FLAIR MR image.
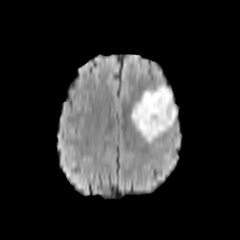
T1-weighted MR.
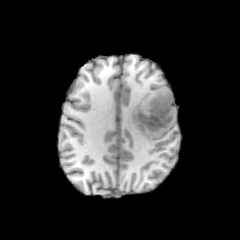
Post-contrast T1-weighted magnetic resonance.
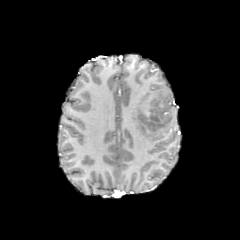
T2-weighted MRI.
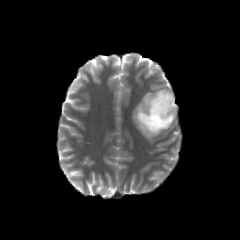
<segmentation>
  <non-enhancing_tumor_core><bbox>138, 91, 172, 131</bbox></non-enhancing_tumor_core>
  <edema><bbox>131, 84, 177, 142</bbox></edema>
</segmentation>